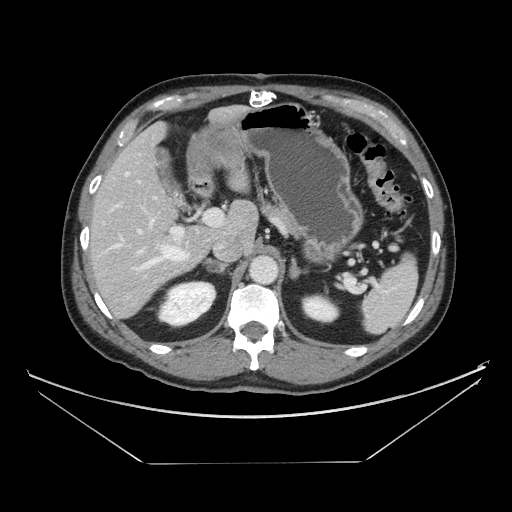
CT image, Image size 512x512
Pancreas at {"x1": 258, "y1": 198, "x2": 299, "y2": 237}.